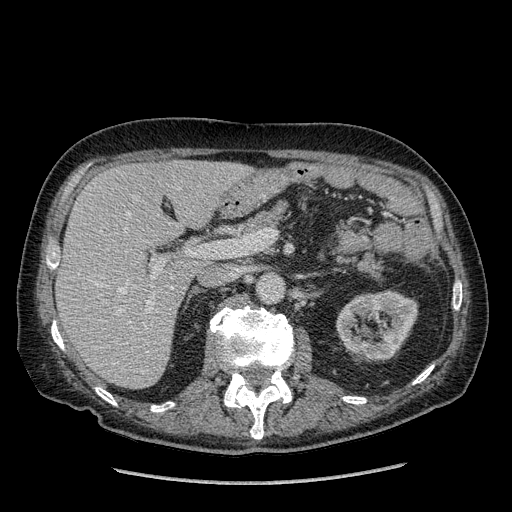

CT image; Abdomen

The kidney is at box=[336, 291, 417, 359]. The liver lies within box=[56, 160, 253, 388].